CT image. Pelvis. Image width 404 mm. 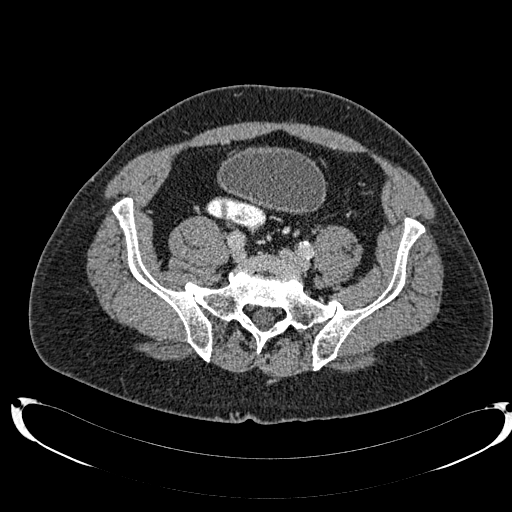

<segmentation>
  <urinary_bladder>l=221, t=150, r=325, b=210</urinary_bladder>
</segmentation>